CT scan slice; Field of view 496 mm wide, 0.80 mm slice spacing

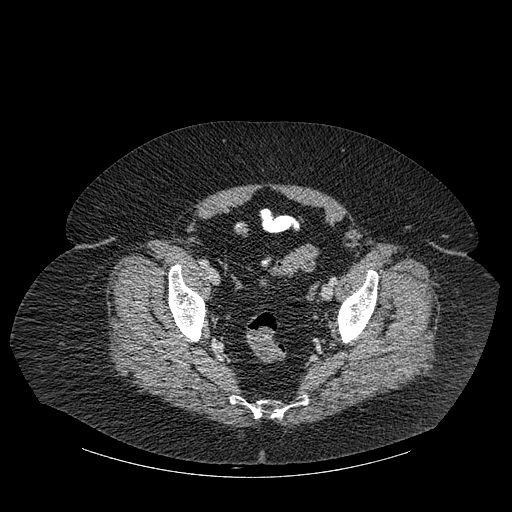

3 bone regions appear at x1=168, y1=264, x2=205, y2=341; x1=230, y1=395, x2=308, y2=418; x1=338, y1=270, x2=378, y2=342.